FLAIR MR image.
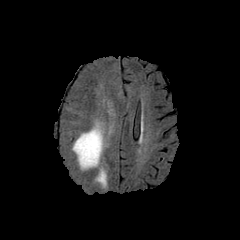
T1-weighted magnetic resonance.
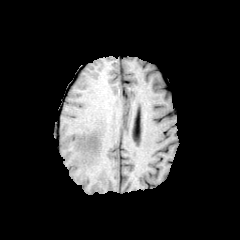
Post-contrast T1-weighted magnetic resonance.
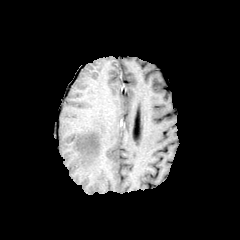
T2-weighted magnetic resonance.
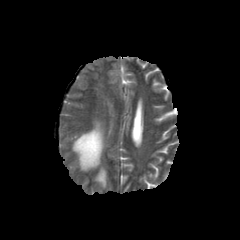
Brain; 240x240 px
The edema is located at [x1=72, y1=121, x2=107, y2=187].